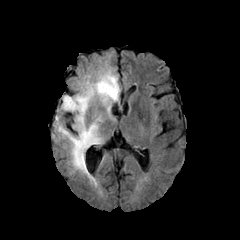
FLAIR magnetic resonance.
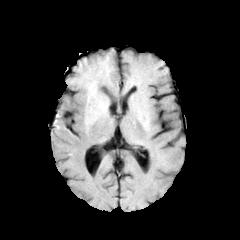
T1-weighted magnetic resonance.
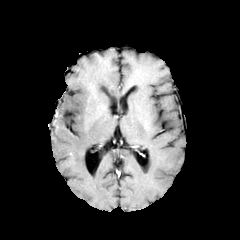
Post-contrast T1-weighted MR image of the same slice.
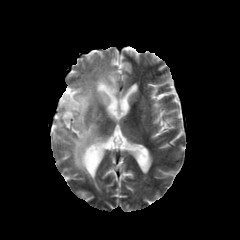
T2-weighted MR image.
edema: <bbox>54, 66, 120, 183</bbox> | non-enhancing tumor core: <bbox>88, 83, 97, 97</bbox>